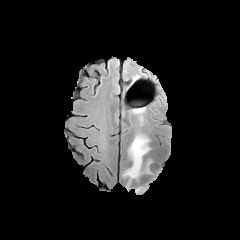
FLAIR magnetic resonance.
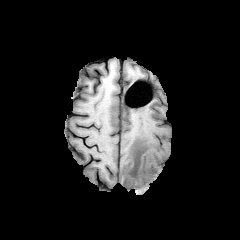
T1-weighted MR image of the same slice.
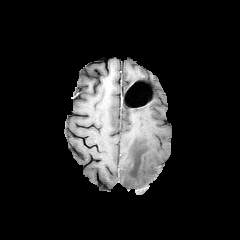
Post-contrast T1-weighted MR image of the same slice.
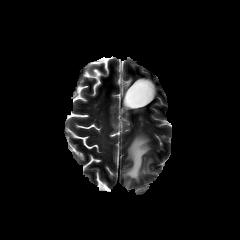
T2-weighted magnetic resonance of the same slice.
- edema: (x1=122, y1=134, x2=151, y2=184)